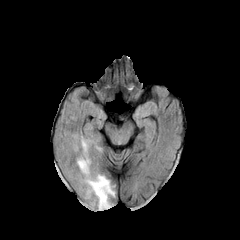
FLAIR magnetic resonance.
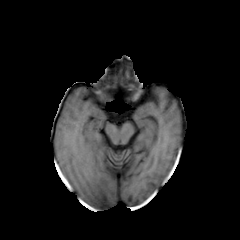
T1-weighted MR.
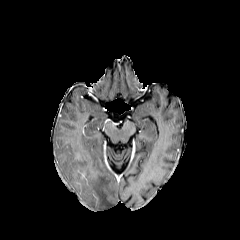
Post-contrast T1-weighted MR image of the same slice.
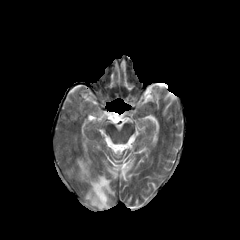
Same slice, T2-weighted MR.
Brain
Edema — <box>74,138,115,210</box>.